FLAIR MRI.
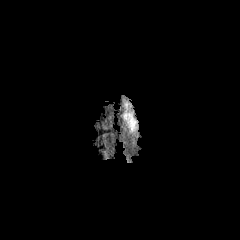
T1-weighted magnetic resonance.
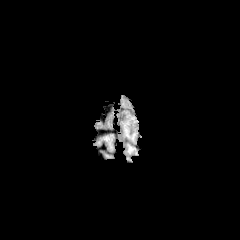
Post-contrast T1-weighted MR.
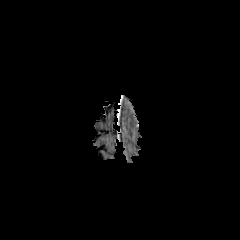
T2-weighted MR image.
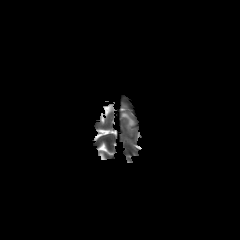
Brain
The edema is located at [x1=122, y1=101, x2=137, y2=135].